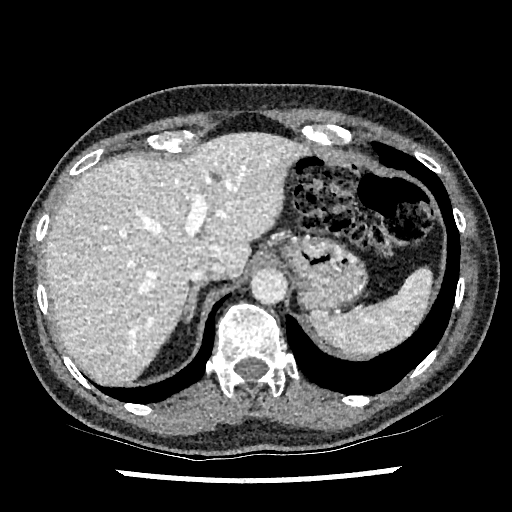

Abdomen. Image size 512x512. CT image. liver:
  - box=[45, 133, 311, 385]
hepatic_lesion:
  - box=[211, 173, 221, 182]